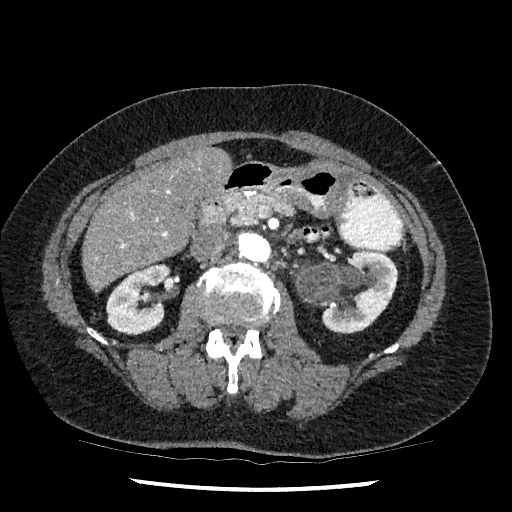

CT.

Liver = box=[311, 164, 340, 171]; box=[82, 148, 231, 291].
Kidney = box=[323, 251, 396, 332]; box=[107, 265, 176, 333].